Brain
FLAIR MR image.
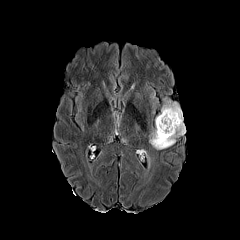
T1-weighted MR.
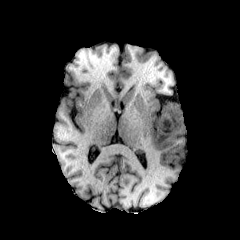
Post-contrast T1-weighted MR.
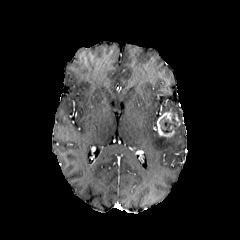
T2-weighted magnetic resonance.
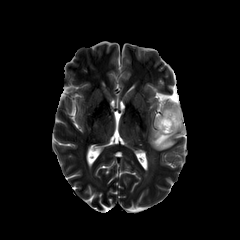
Edema — (148,102,185,150).
Non-enhancing tumor core — (162,119,177,132).
Enhancing tumor — (157,109,180,138).